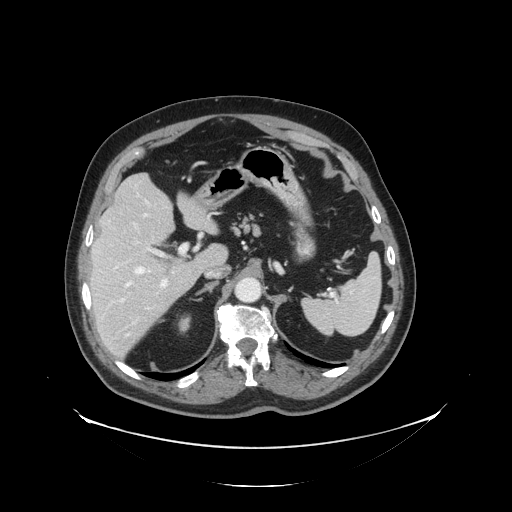 512x512; CT
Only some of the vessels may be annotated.
11 hepatic vessel regions are bounded by [126, 283, 131, 286], [147, 247, 164, 256], [146, 201, 148, 204], [147, 308, 148, 309], [121, 299, 124, 301], [115, 265, 118, 268], [161, 279, 167, 288], [144, 214, 147, 216], [200, 233, 203, 234], [134, 267, 149, 274], [125, 334, 128, 337].